FLAIR MR.
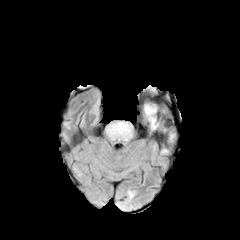
T1-weighted MRI.
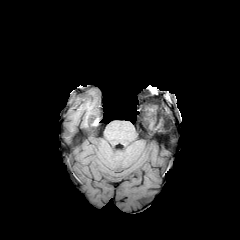
Post-contrast T1-weighted magnetic resonance.
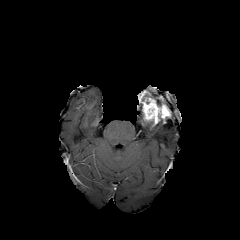
T2-weighted MRI.
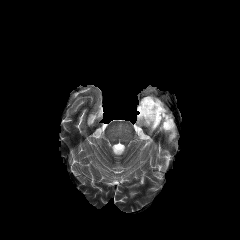
Edema — [141, 114, 174, 141].
Enhancing tumor — [142, 98, 170, 125].